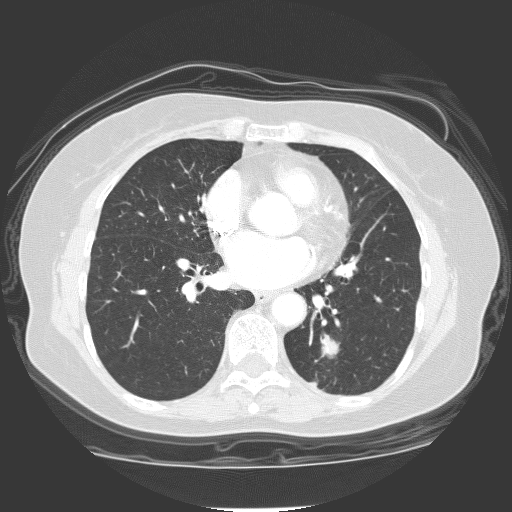

Computed tomography, Thorax

The lung tumor appears at (x1=321, y1=335, x2=338, y2=356).